CT.

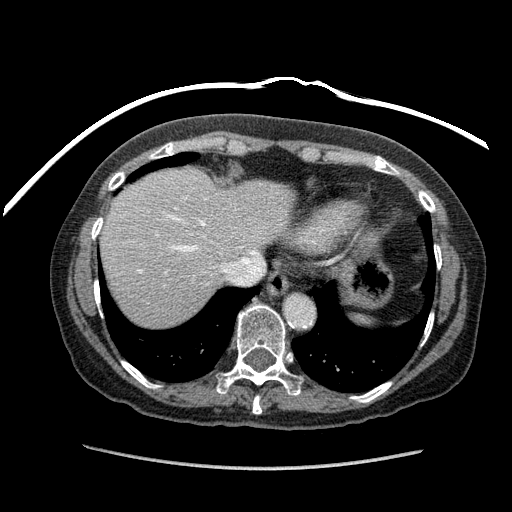

The liver is located at (102, 167, 292, 327).